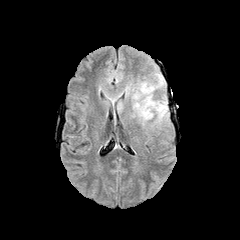
FLAIR magnetic resonance.
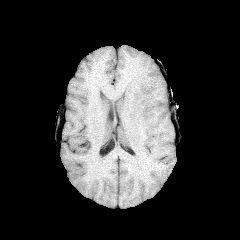
Same slice, T1-weighted MR.
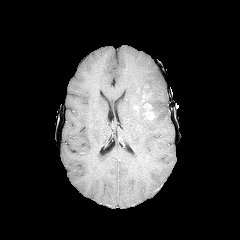
Post-contrast T1-weighted MRI of the same slice.
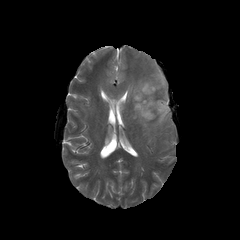
T2-weighted MR.
240x240 px.
• edema: (left=117, top=100, right=125, bottom=111), (left=125, top=69, right=168, bottom=128), (left=106, top=98, right=117, bottom=105)
• non-enhancing tumor core: (left=134, top=91, right=155, bottom=120)
• enhancing tumor: (left=143, top=104, right=153, bottom=119)